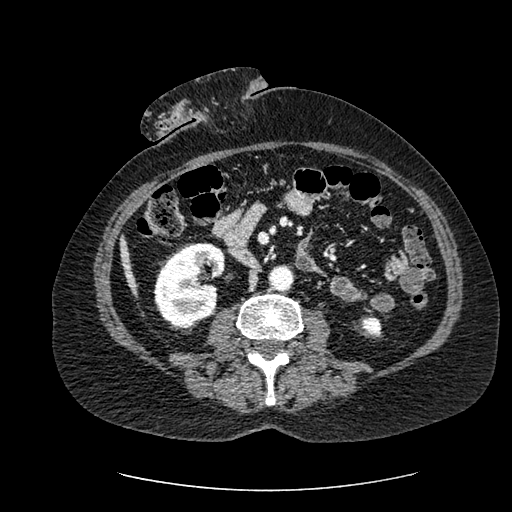

CT scan slice. * kidney: box(155, 243, 223, 327); box(363, 318, 380, 335)
* liver: box(119, 236, 139, 297)